Image size 240x240
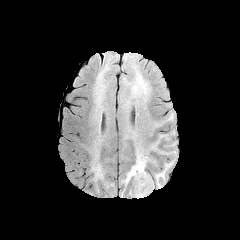
FLAIR MR image.
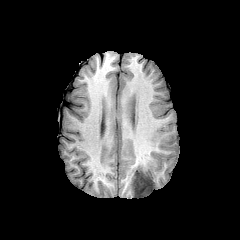
T1-weighted MR of the same slice.
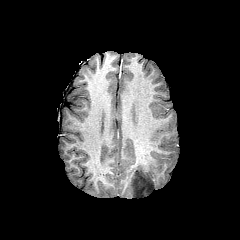
Post-contrast T1-weighted magnetic resonance of the same slice.
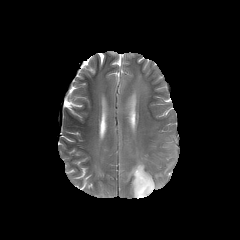
T2-weighted MR image.
Non-enhancing tumor core: bbox(134, 170, 153, 194).
Edema: bbox(93, 165, 101, 175); bbox(154, 161, 173, 187); bbox(123, 152, 151, 196).